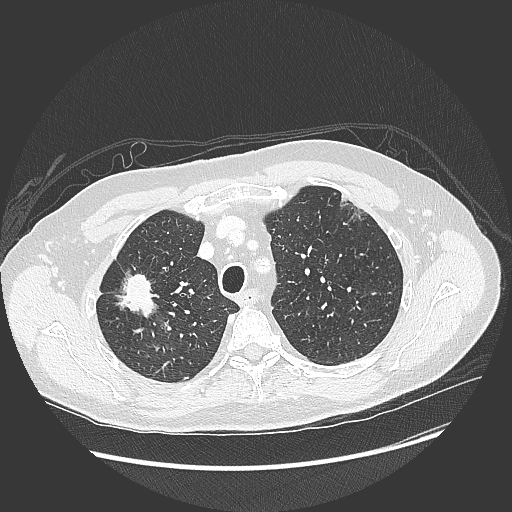 CT image, Chest
{
  "lung_tumor": [
    "(x1=112, y1=267, x2=159, y2=318)"
  ]
}